Slice index 409; Liver; Image size 512x512; CT scan slice

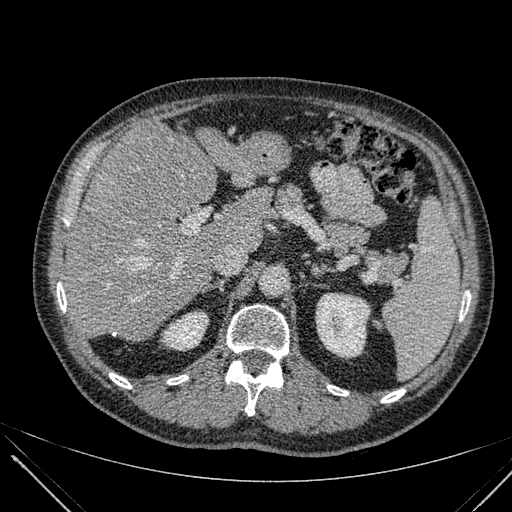 Annotated regions:
• liver: (263,188,273,205), (64,123,264,341), (196,127,273,186)
• kidney: (316,294,369,356), (163,312,207,349)